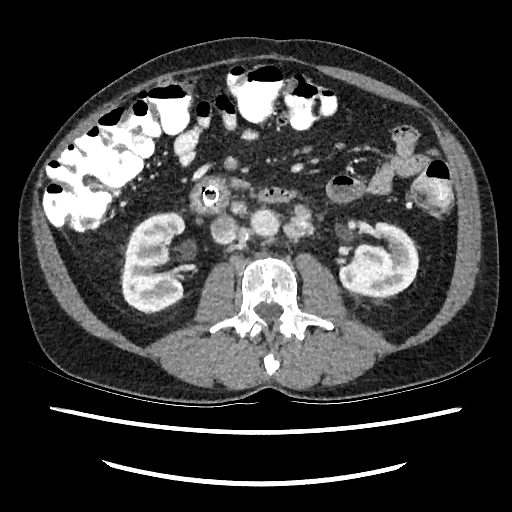
Computed tomography
Segmented structures:
- kidney: (left=340, top=223, right=417, bottom=296), (left=123, top=214, right=184, bottom=311)